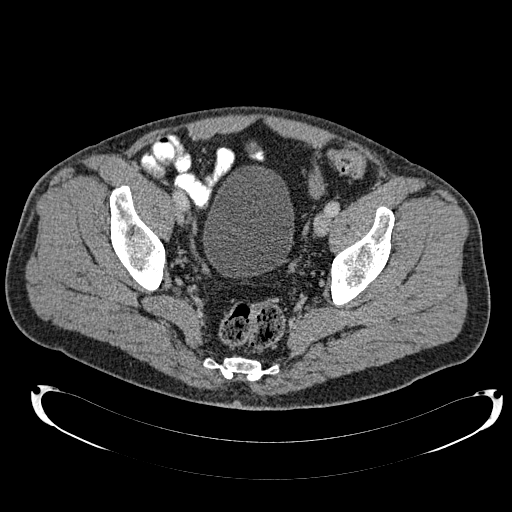
Computed tomography, Lower abdomen
Urinary bladder: bounding box box(202, 165, 294, 277).